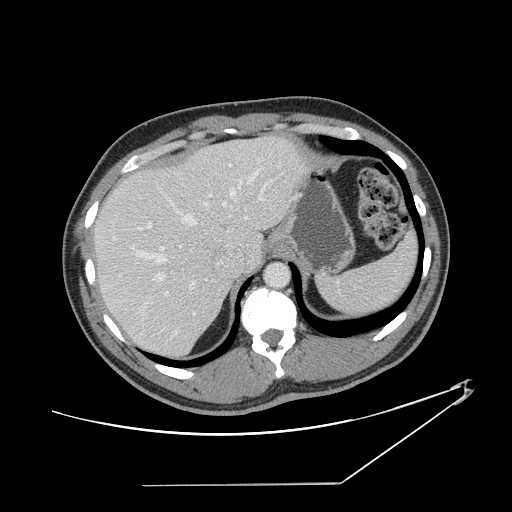
Computed tomography
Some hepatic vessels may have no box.
<segmentation partial="true">
  <hepatic_vessel shown="15" total="26">[204, 203, 207, 206], [264, 179, 272, 186], [230, 190, 236, 200], [237, 179, 241, 188], [182, 216, 196, 225], [259, 196, 264, 200], [246, 172, 256, 183], [171, 330, 178, 336], [155, 273, 164, 280], [257, 158, 259, 160], [190, 281, 194, 288], [137, 252, 166, 263], [165, 292, 167, 295], [148, 223, 151, 227], [142, 304, 145, 315]</hepatic_vessel>
</segmentation>